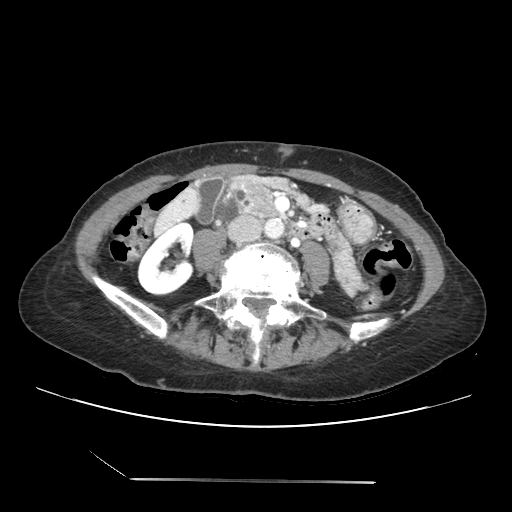
CT scan slice
pancreas:
  - 215 173 329 224
  - 330 232 368 296